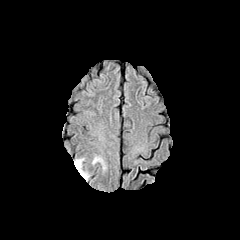
FLAIR MRI.
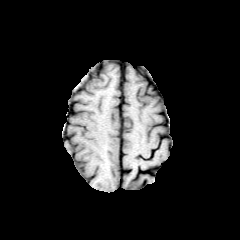
Same slice, T1-weighted MR.
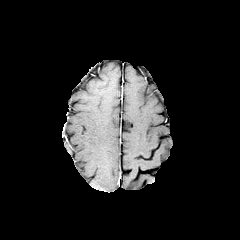
Post-contrast T1-weighted MRI.
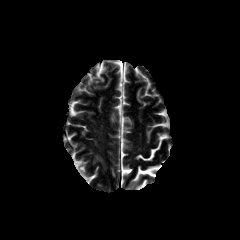
T2-weighted MRI.
Image size 240x240, Head
Edema = <bbox>74, 159, 87, 179</bbox>.